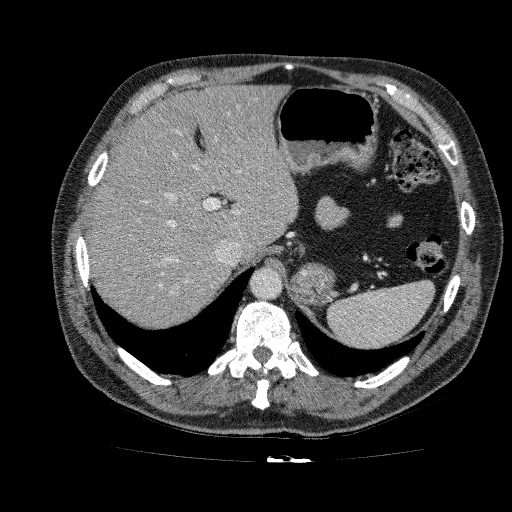
Computed tomography; 512x512

Liver — rect(86, 84, 298, 328).